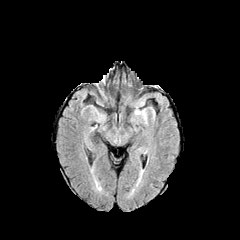
FLAIR MR image.
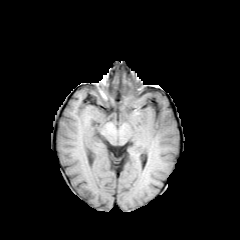
T1-weighted MR image of the same slice.
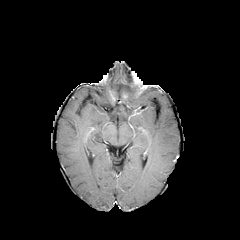
Post-contrast T1-weighted magnetic resonance.
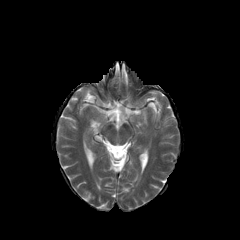
T2-weighted magnetic resonance.
Head
The edema is bounded by x1=136 y1=107 x2=147 y2=119.